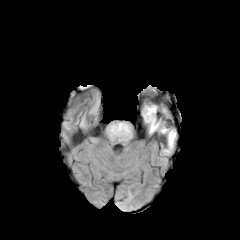
FLAIR MR.
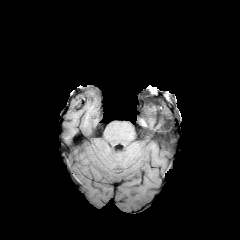
Same slice, T1-weighted magnetic resonance.
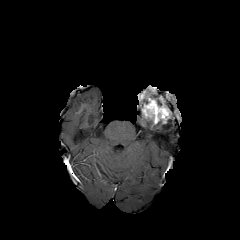
Same slice, post-contrast T1-weighted magnetic resonance.
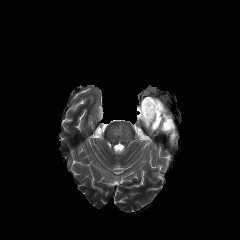
T2-weighted magnetic resonance.
Enhancing tumor — box=[142, 98, 169, 124].
Edema — box=[150, 122, 175, 146].